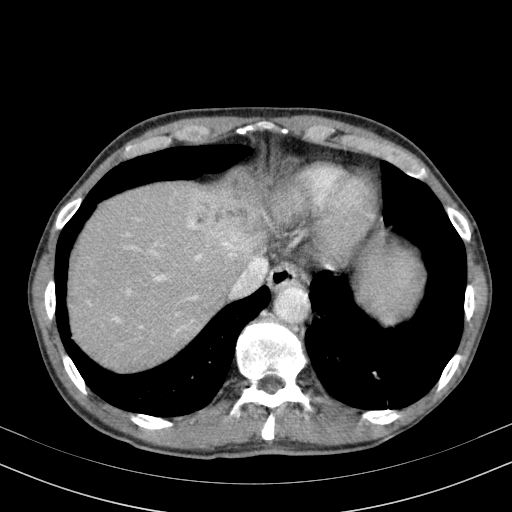

CT slice, Liver

Liver: x1=67 y1=168 x2=267 y2=373.